Head; Slice index 93
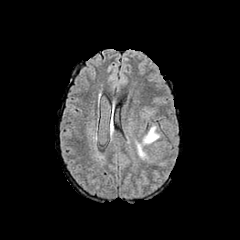
FLAIR MRI.
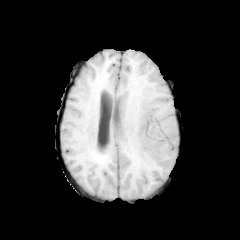
T1-weighted MRI.
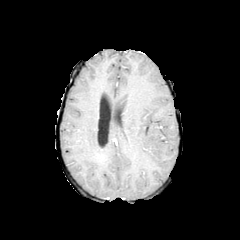
Post-contrast T1-weighted MRI.
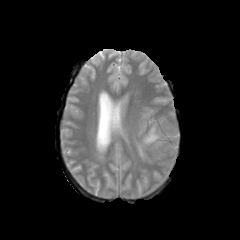
T2-weighted MR image of the same slice.
{
  "edema": [
    "bbox=[136, 124, 160, 159]"
  ]
}